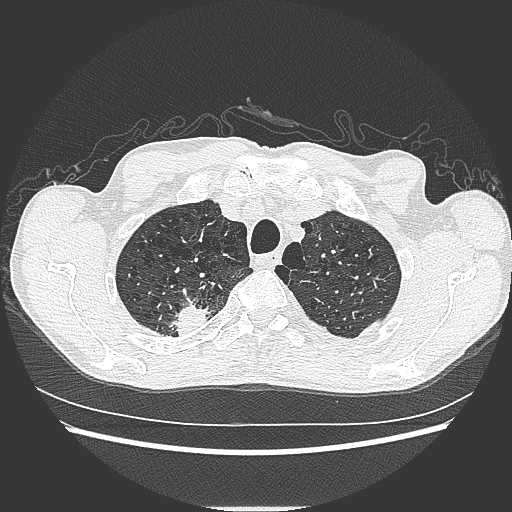

Thorax, CT slice
{"lung_tumor": ["rect(162, 295, 216, 336)"]}